Field of view 370x370 mm | CT scan slice
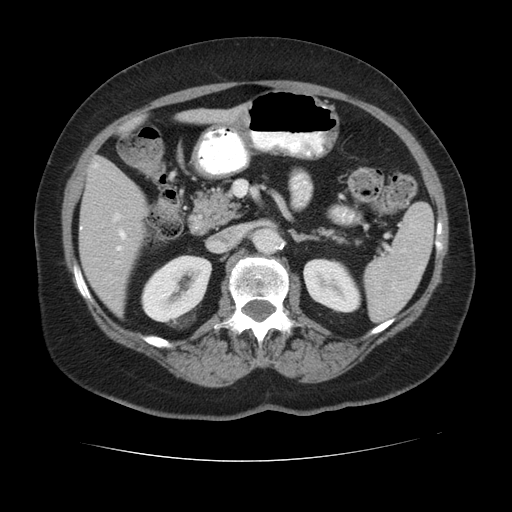 The pancreas is located at (left=193, top=188, right=243, bottom=224).